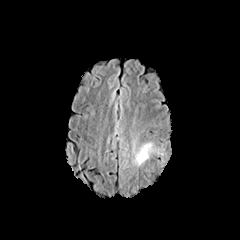
FLAIR magnetic resonance.
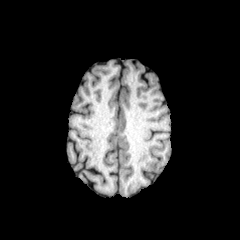
T1-weighted MRI.
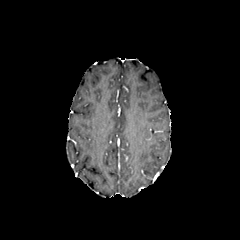
Post-contrast T1-weighted MR image.
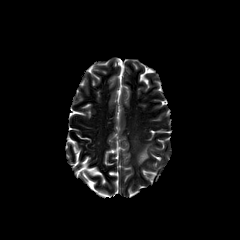
T2-weighted MRI.
240x240 px | Head
edema: rect(139, 149, 147, 162)